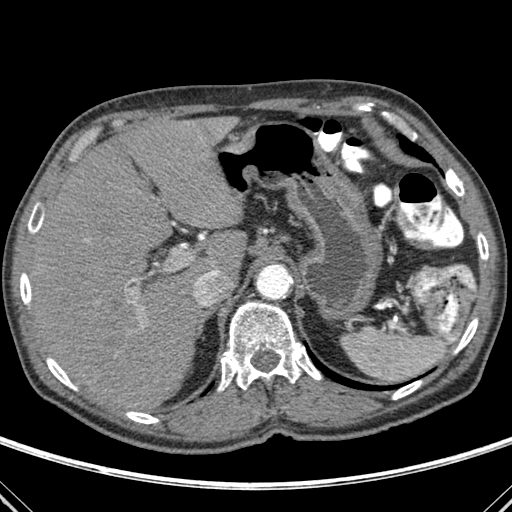 CT slice, Liver
liver: 27,116,242,412; 207,231,246,274 | lung: 397,134,436,165; 307,346,399,390 | bone: 392,380,422,399; 446,169,464,196; 455,318,477,353; 47,358,76,390; 218,302,321,390; 20,273,31,304; 477,232,488,260; 126,412,158,423; 28,206,43,233